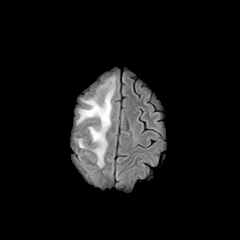
FLAIR MR image.
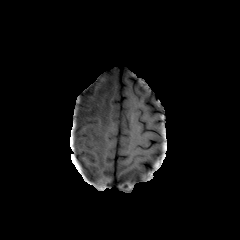
T1-weighted MRI.
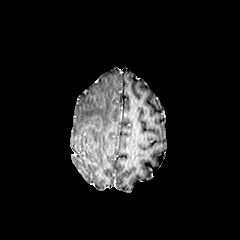
Post-contrast T1-weighted MRI.
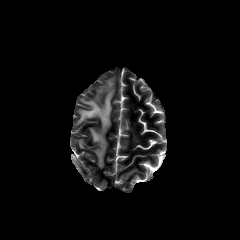
T2-weighted magnetic resonance.
Brain
<segmentation>
  <edema>x1=79 y1=79 x2=114 y2=166</edema>
</segmentation>